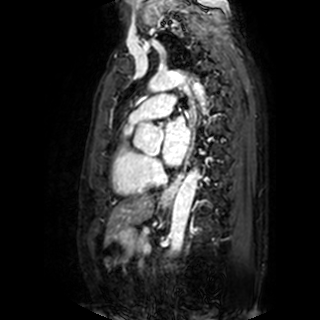
Cardiac; Magnetic resonance; Image size 320x320

- left atrium: bbox(163, 116, 190, 165)